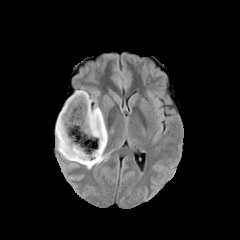
FLAIR MR image.
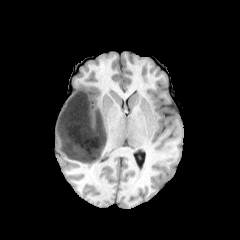
T1-weighted magnetic resonance of the same slice.
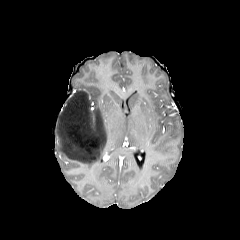
Post-contrast T1-weighted magnetic resonance of the same slice.
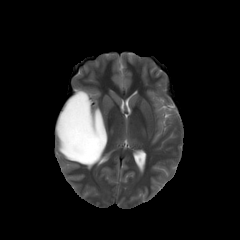
T2-weighted MR image.
Head.
2 edema regions are located at x1=88 y1=93 x2=107 y2=152, x1=55 y1=116 x2=99 y2=169. The non-enhancing tumor core is located at x1=57 y1=90 x2=108 y2=163.